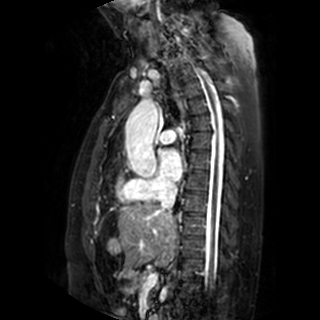

MRI slice | Heart
The left atrium lies within region(161, 150, 182, 181).